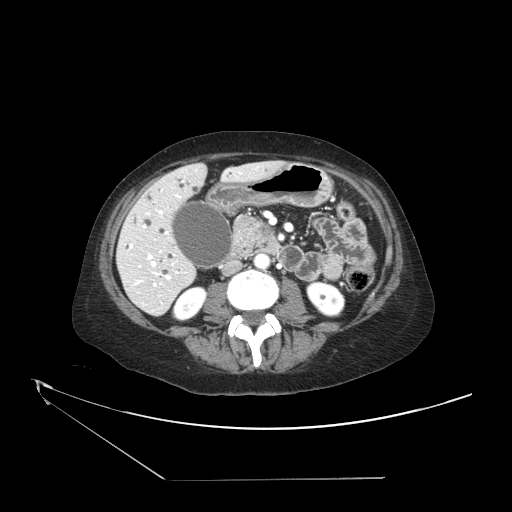
Abdomen; CT slice
<segmentation>
  <pancreatic_tumor>(x1=259, y1=225, x2=273, y2=237)</pancreatic_tumor>
  <pancreas>(x1=233, y1=217, x2=278, y2=257)</pancreas>
</segmentation>